CT scan slice | Abdomen
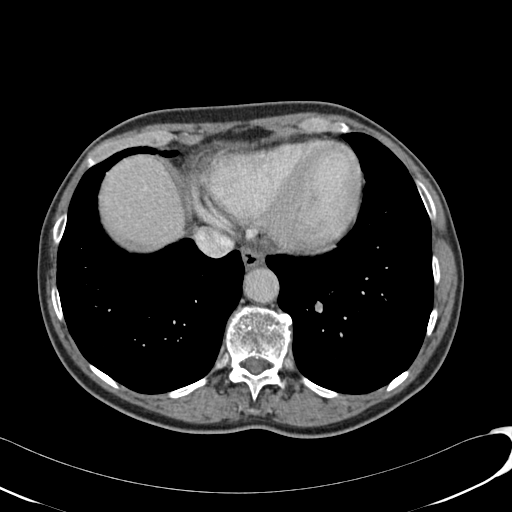 liver:
  - (101,157,184,247)